CT image. Image size 512x512. 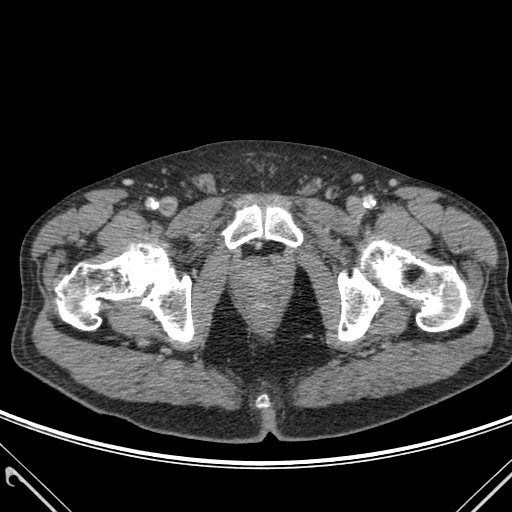

Bone = region(55, 244, 193, 341); region(259, 398, 267, 406); region(338, 240, 470, 340); region(222, 205, 302, 248).